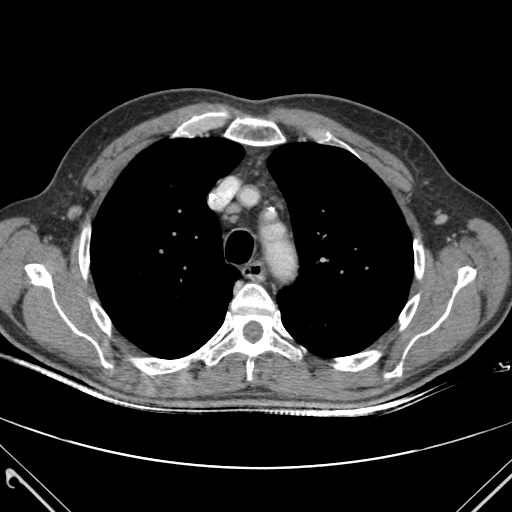

Thorax; CT slice
Segmented structures:
• lung: 90 137 243 358, 268 142 413 357
• bone: 225 117 284 145, 334 351 379 371, 174 113 232 136, 413 240 424 277, 79 229 89 278, 132 284 300 379, 322 132 353 152, 385 364 401 377, 25 264 111 367, 90 301 110 334, 399 295 419 329, 404 266 475 353